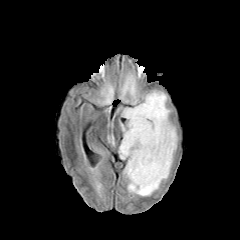
FLAIR magnetic resonance.
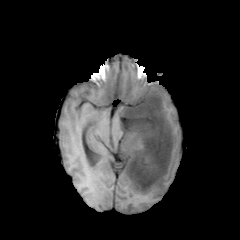
T1-weighted MRI.
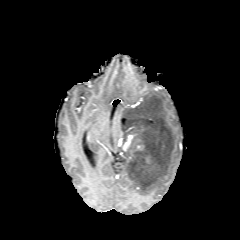
Post-contrast T1-weighted MRI of the same slice.
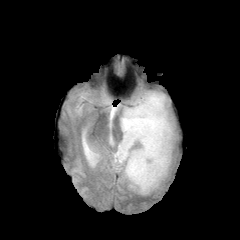
T2-weighted MRI.
Brain
The enhancing tumor is located at 119, 134, 134, 150. The non-enhancing tumor core is located at 119, 92, 171, 195. 3 edema regions are located at 123, 160, 139, 194; 131, 90, 177, 195; 132, 136, 143, 149.